FLAIR MR.
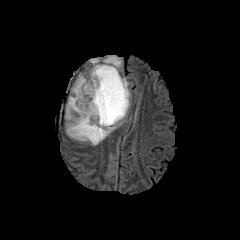
T1-weighted MRI.
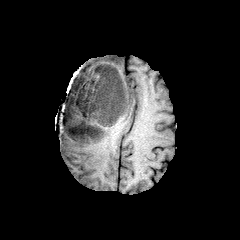
Post-contrast T1-weighted MRI.
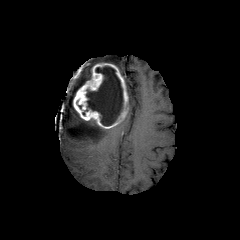
T2-weighted magnetic resonance.
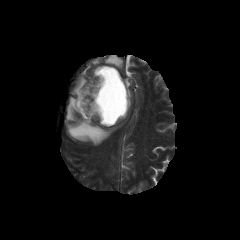
Head.
2 edema regions are located at 124,77,134,110; 65,55,125,145. The non-enhancing tumor core is at 86,66,123,125. The enhancing tumor lies within 72,62,128,128.